Slice 110 of 155, Field of view 240 mm wide, 1.00 mm slice spacing
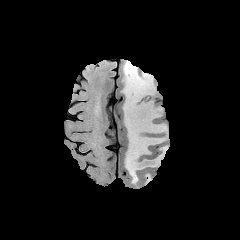
FLAIR MR image.
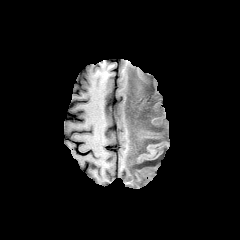
T1-weighted MR image of the same slice.
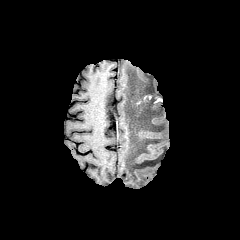
Post-contrast T1-weighted magnetic resonance.
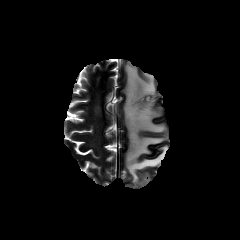
T2-weighted magnetic resonance.
Edema at (122,62,167,184).
Non-enhancing tumor core at (138,108,149,115).